Liver, Image size 512x512, Slice 498/841, Field of view 378 mm wide, 0.80 mm slice spacing, CT 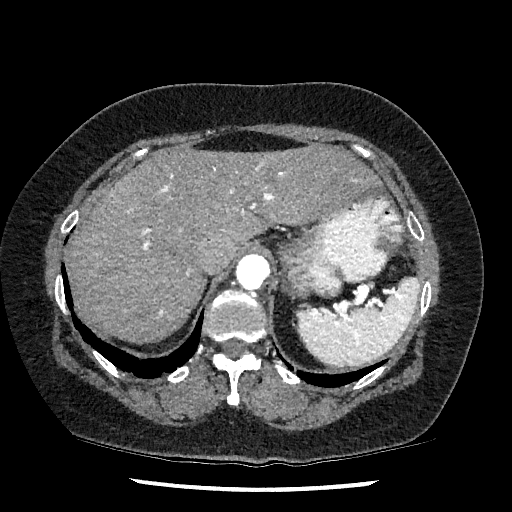

Liver — (69,144,380,342).